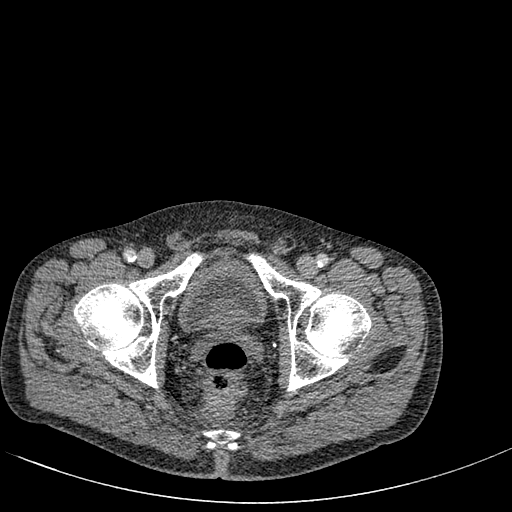

512x512 px; Lower abdomen; Computed tomography
The urinary bladder is at [175,251,268,334].